Field of view 240x240 mm, Brain, Image size 240x240, Slice 36/155
FLAIR MR.
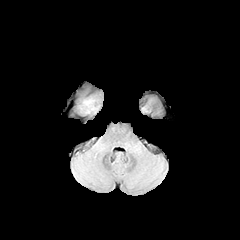
T1-weighted magnetic resonance.
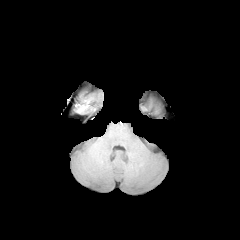
Post-contrast T1-weighted magnetic resonance.
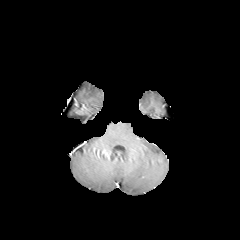
T2-weighted MR image.
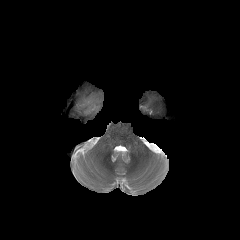
Edema at <bbox>82, 98, 99, 113</bbox>.